CT scan slice

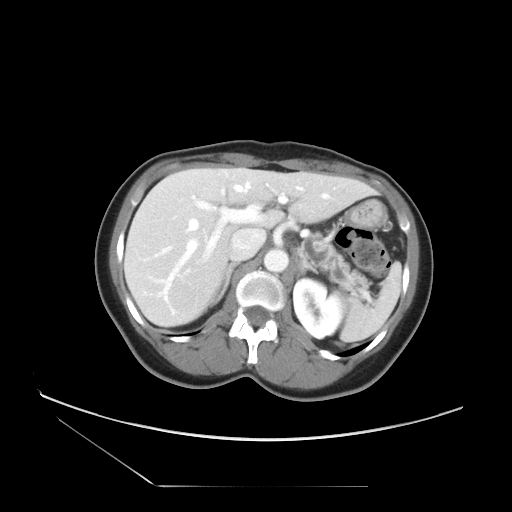

Pancreas at [301,236,365,295].